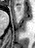
MR image.
The anterior hippocampus lies within {"x1": 16, "y1": 6, "x2": 19, "y2": 9}.